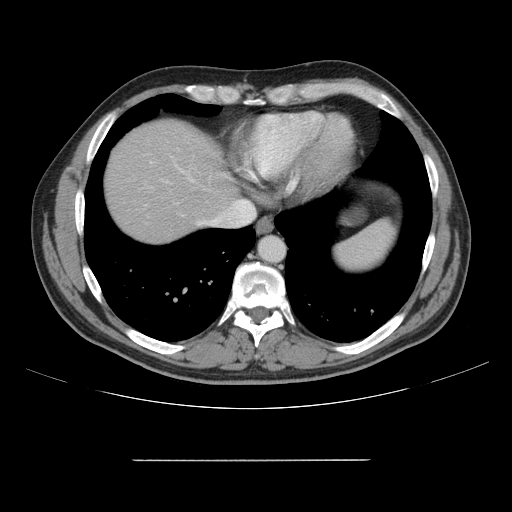 Computed tomography; Abdomen
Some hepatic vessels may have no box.
Findings:
• hepatic vessel: bbox=[175, 164, 182, 171]; bbox=[188, 175, 191, 180]; bbox=[197, 220, 204, 225]